CT scan slice, 512x512 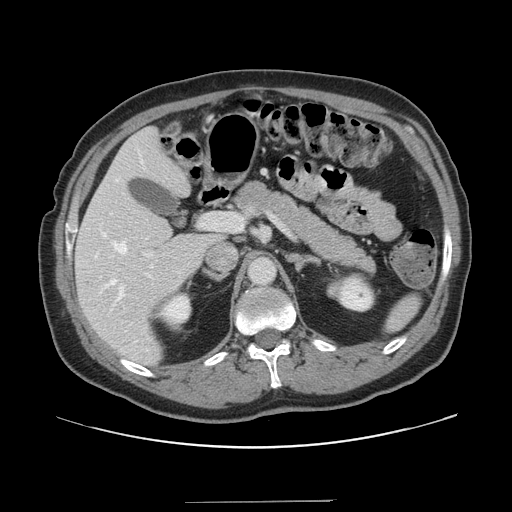
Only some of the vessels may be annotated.
9 hepatic vessel regions appear at (x1=117, y1=286, x2=123, y2=300), (x1=141, y1=160, x2=142, y2=162), (x1=102, y1=232, x2=106, y2=236), (x1=143, y1=252, x2=152, y2=256), (x1=125, y1=330, x2=126, y2=331), (x1=106, y1=279, x2=115, y2=286), (x1=113, y1=242, x2=126, y2=253), (x1=200, y1=213, x2=243, y2=230), (x1=115, y1=179, x2=118, y2=181).